CT image; 512x512 px

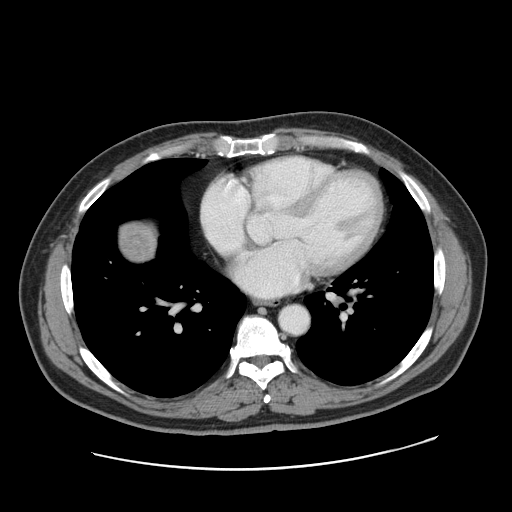

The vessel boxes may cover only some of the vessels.
Liver tumor: rect(123, 227, 157, 259).